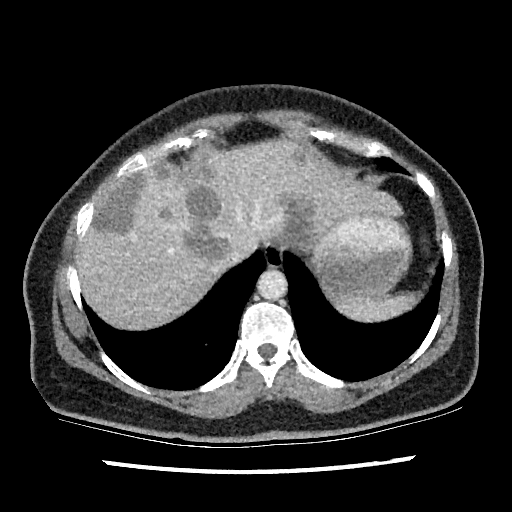
Abdomen. CT.
liver:
  - (95,182,120,215)
  - (76,140,401,328)
focal_liver_lesion:
  - (292,149,305,165)
  - (161,212,170,217)
  - (187,187,219,219)
  - (93,172,146,232)
  - (278,197,316,247)
  - (158,164,171,178)
  - (184,225,226,256)